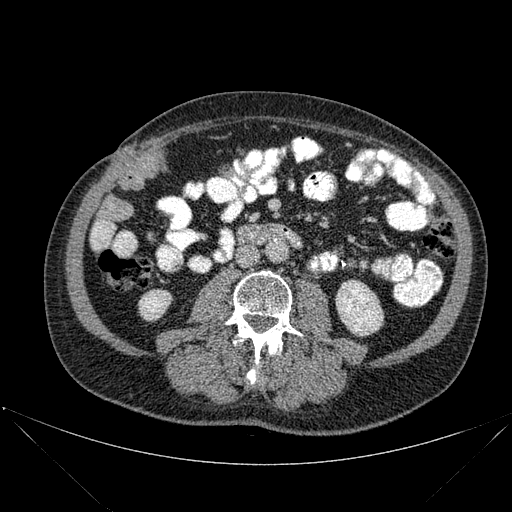
Abdomen, CT
Segmented structures:
- bone: (left=225, top=271, right=302, bottom=383)
- kidney: (left=139, top=290, right=171, bottom=320), (left=336, top=280, right=383, bottom=335)